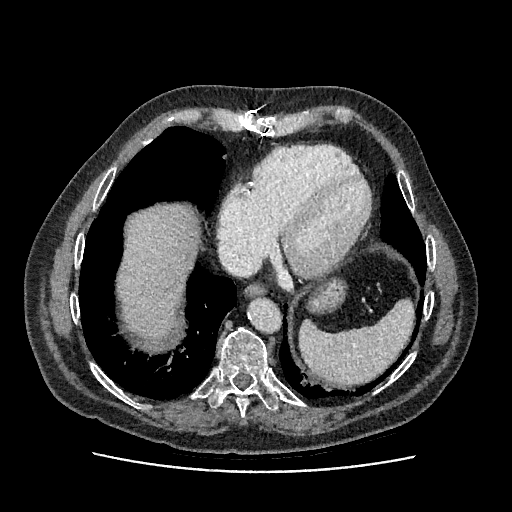 CT slice. Image size 512x512.
liver: box=[118, 205, 197, 339]